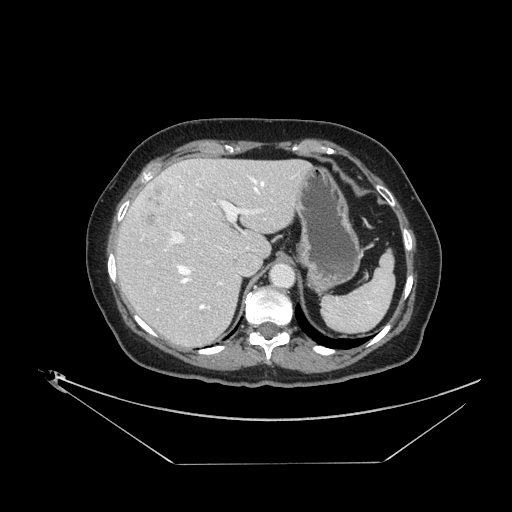

Liver. CT. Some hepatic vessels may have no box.
hepatic_vessel:
  - left=251, top=178, right=254, bottom=180
  - left=261, top=182, right=262, bottom=183
  - left=199, top=304, right=208, bottom=308
  - left=135, top=196, right=142, bottom=207
  - left=245, top=246, right=249, bottom=249
  - left=254, top=187, right=258, bottom=191
  - left=176, top=265, right=191, bottom=283
  - left=188, top=213, right=192, bottom=216
  - left=169, top=231, right=184, bottom=244
  - left=219, top=200, right=237, bottom=220
liver_tumor:
  - left=141, top=183, right=169, bottom=225